Liver. Slice 126/168. Computed tomography.
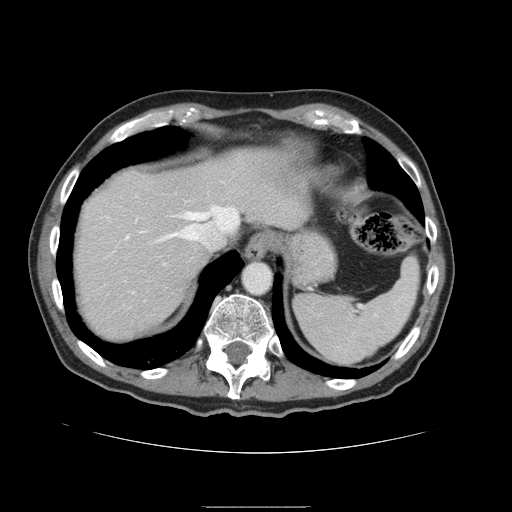 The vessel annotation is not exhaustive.
2 hepatic vessel regions are bounded by 127:235:128:237, 166:206:238:250.